Field of view 240x240 mm. Image size 240x240. Slice index 83.
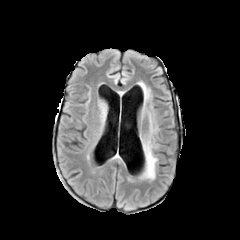
FLAIR MRI.
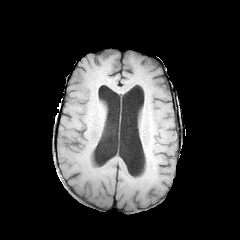
T1-weighted magnetic resonance.
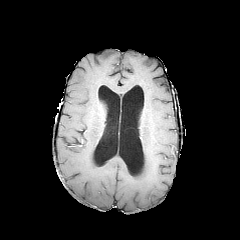
Post-contrast T1-weighted magnetic resonance.
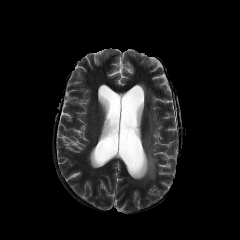
T2-weighted MR.
Edema = [142, 84, 149, 96], [150, 119, 158, 135], [140, 134, 157, 179].